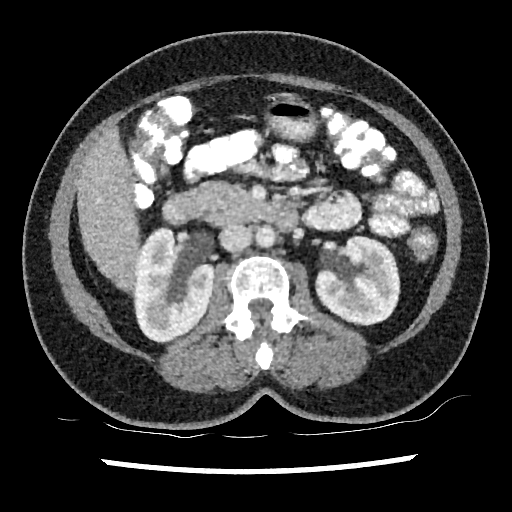

CT scan slice, Abdomen
2 kidney regions appear at (left=317, top=237, right=398, bottom=324), (left=135, top=229, right=213, bottom=341). The liver lies within (left=78, top=130, right=140, bottom=287).